CT slice, Image width 344 mm

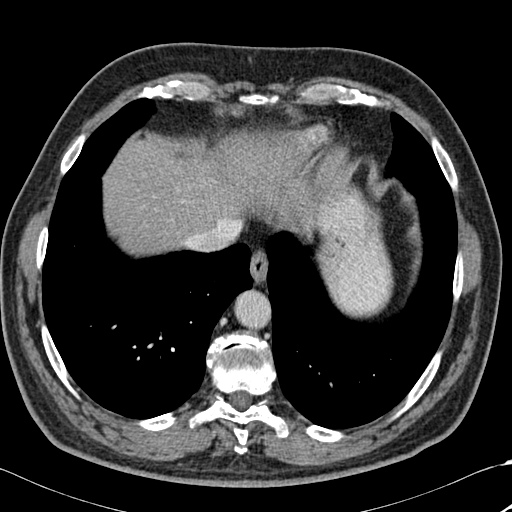 <segmentation>
  <liver>region(104, 140, 292, 248)</liver>
  <bone>region(453, 257, 463, 297); region(37, 228, 47, 265); region(432, 140, 456, 188); region(42, 327, 71, 389); region(402, 354, 439, 411); region(344, 89, 377, 104); region(306, 425, 341, 441); region(140, 414, 174, 430); region(140, 80, 183, 97); region(234, 428, 247, 453); region(61, 136, 83, 172); region(248, 95, 265, 103); region(190, 333, 287, 437)</bone>
  <lung>region(265, 112, 457, 429); region(42, 98, 253, 419)</lung>
</segmentation>